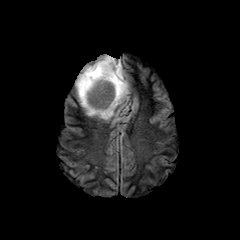
FLAIR magnetic resonance.
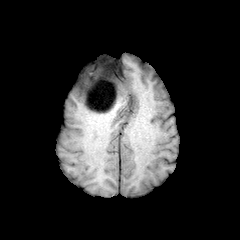
T1-weighted MR.
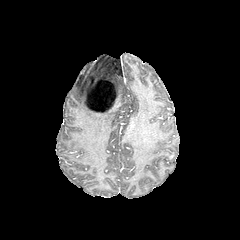
Post-contrast T1-weighted MRI.
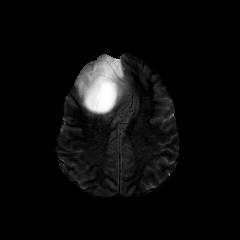
T2-weighted MR of the same slice.
Head
- non-enhancing tumor core: box(84, 58, 127, 112)
- edema: box(118, 80, 128, 103); box(75, 55, 119, 119)